Slice index 429, CT, Abdomen

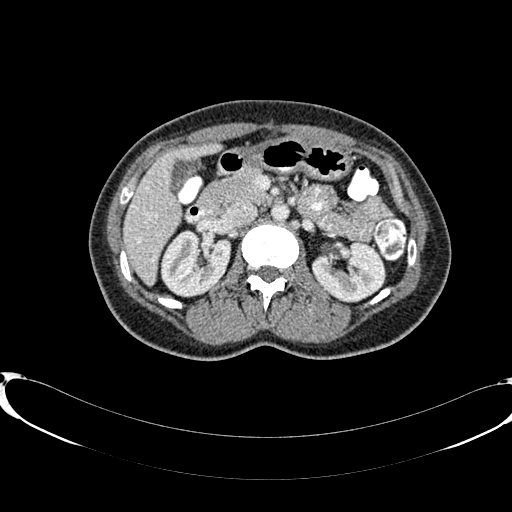

Annotated regions:
* liver: [x1=123, y1=144, x2=220, y2=283]
* kidney: [x1=162, y1=232, x2=229, y2=295], [x1=313, y1=244, x2=383, y2=300]